Image size 240x240
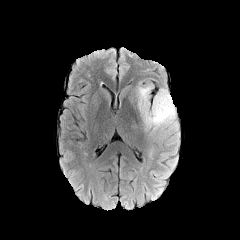
FLAIR MRI.
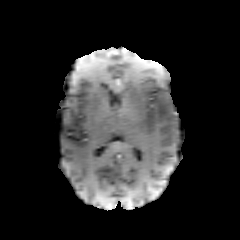
T1-weighted MRI.
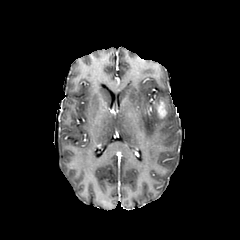
Same slice, post-contrast T1-weighted magnetic resonance.
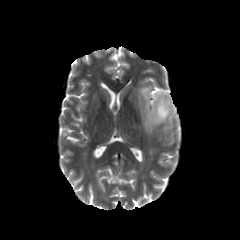
T2-weighted MR image.
edema:
  - x1=136 y1=82 x2=180 y2=159
enhancing_tumor:
  - x1=156 y1=100 x2=167 y2=118